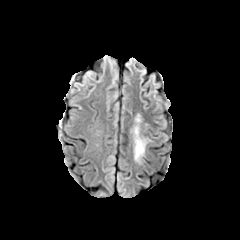
FLAIR MR image.
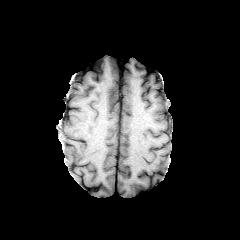
T1-weighted magnetic resonance.
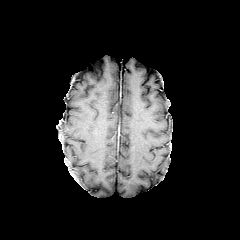
Same slice, post-contrast T1-weighted MR.
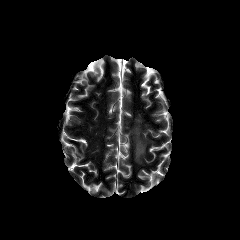
T2-weighted MR.
edema: [x1=132, y1=125, x2=146, y2=161]